FLAIR MR image.
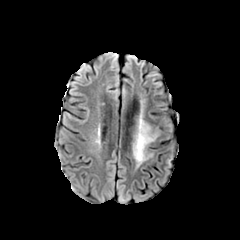
T1-weighted MRI.
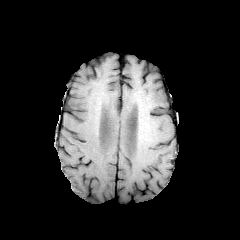
Post-contrast T1-weighted MR.
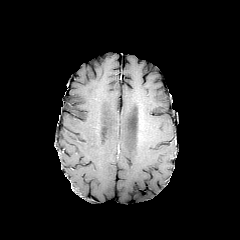
T2-weighted MR.
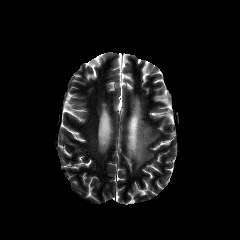
Brain
Segmented structures:
- edema: 132 116 157 165